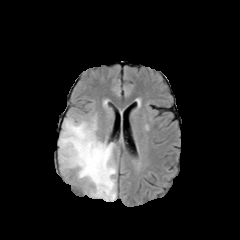
FLAIR magnetic resonance.
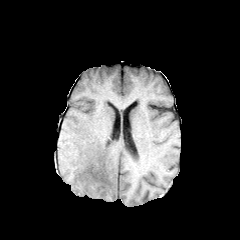
Same slice, T1-weighted magnetic resonance.
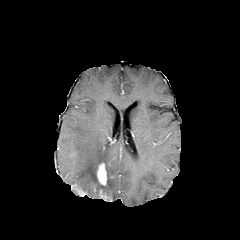
Same slice, post-contrast T1-weighted MR image.
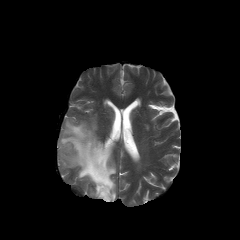
T2-weighted MR of the same slice.
Head
Non-enhancing tumor core: (86, 160, 113, 199).
Edema: (58, 117, 116, 201).
Enhancing tumor: (96, 162, 106, 185).